Slice 481 of 771. 512x512. Computed tomography.

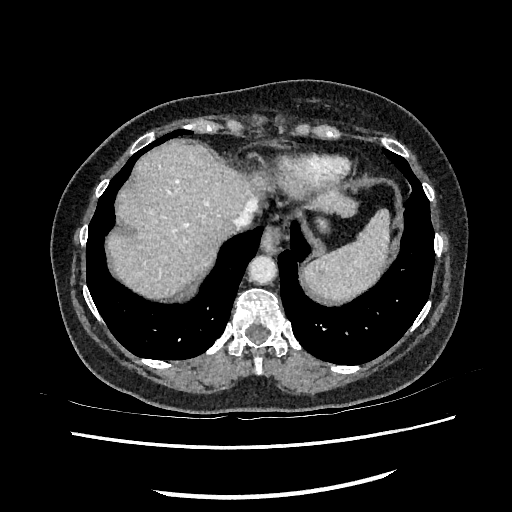

2 liver regions are bounded by bbox(108, 142, 263, 295); bbox(316, 193, 355, 215).